240x240
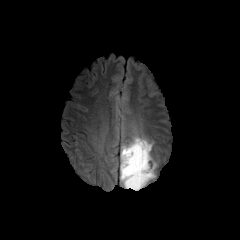
FLAIR MRI.
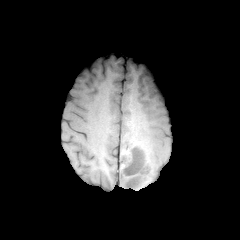
T1-weighted MR image.
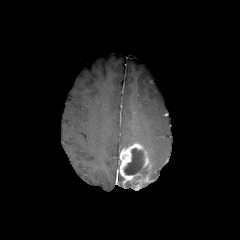
Post-contrast T1-weighted MR image.
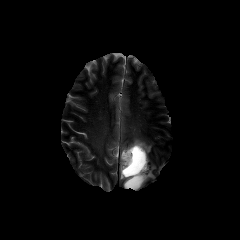
Same slice, T2-weighted magnetic resonance.
* edema: box=[120, 135, 156, 179]
* non-enhancing tumor core: box=[124, 148, 144, 174]
* enhancing tumor: box=[120, 143, 152, 190]